Field of view 240 mm wide, 1.00 mm slice spacing, Brain
FLAIR MR image.
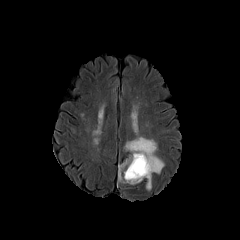
T1-weighted MR.
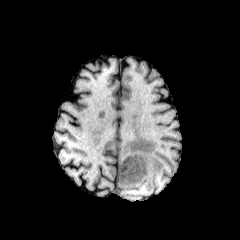
Post-contrast T1-weighted magnetic resonance.
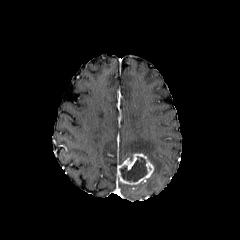
T2-weighted MR.
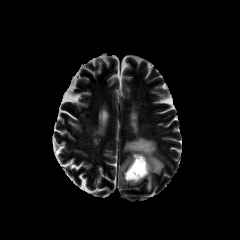
Enhancing tumor: bounding box rect(117, 152, 154, 185).
Non-enhancing tumor core: bounding box rect(120, 156, 147, 182).
Edema: bounding box rect(146, 179, 151, 190); rect(124, 137, 164, 173).